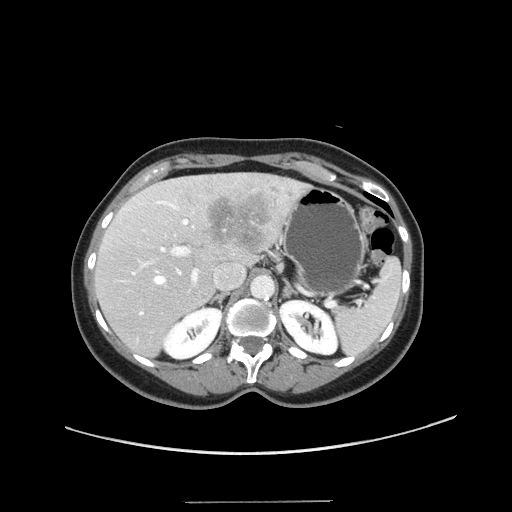 CT
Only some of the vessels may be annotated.
Liver tumor — (left=203, top=189, right=275, bottom=253).
Hepatic vessel — (left=155, top=201, right=166, bottom=202), (left=132, top=271, right=135, bottom=274), (left=173, top=247, right=188, bottom=254), (left=214, top=264, right=243, bottom=288), (left=183, top=218, right=187, bottom=222), (left=192, top=268, right=197, bottom=280), (left=169, top=203, right=176, bottom=207), (left=140, top=311, right=143, bottom=313), (left=161, top=247, right=165, bottom=250), (left=177, top=269, right=180, bottom=273), (left=155, top=274, right=164, bottom=283), (left=141, top=262, right=144, bottom=264).